Liver, CT scan slice

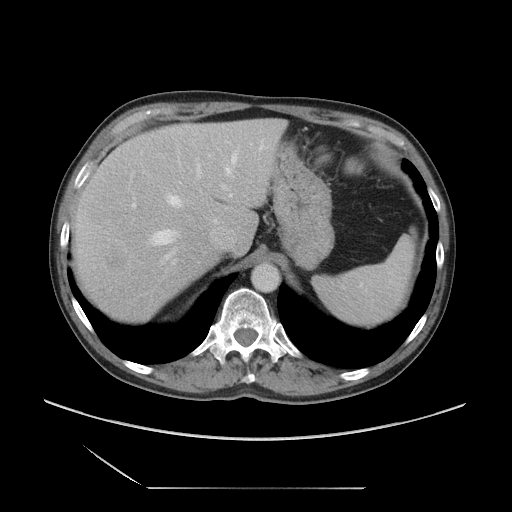 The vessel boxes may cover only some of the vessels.
Hepatic vessel: bounding box 172, 260, 175, 263; 212, 226, 236, 240; 222, 185, 227, 189; 250, 144, 251, 146; 231, 154, 236, 163; 226, 167, 230, 175; 168, 196, 180, 206; 196, 159, 200, 177; 133, 204, 135, 206; 208, 153, 212, 155; 225, 141, 230, 143; 229, 193, 231, 196; 260, 140, 263, 149; 164, 248, 175, 259; 153, 229, 178, 244.
Liver tumor: bounding box 100, 245, 132, 278.